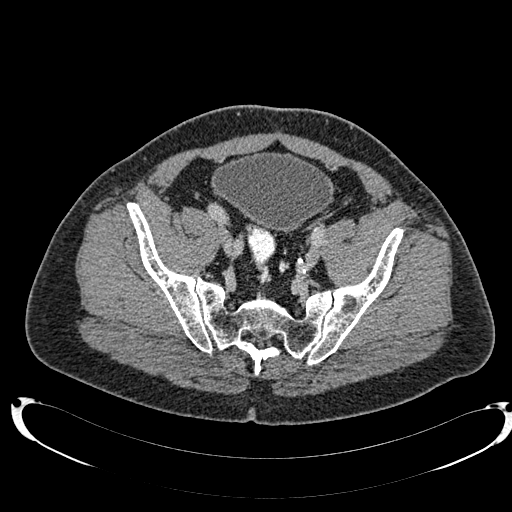

Pelvis. Computed tomography. The urinary bladder appears at left=213, top=152, right=332, bottom=232.